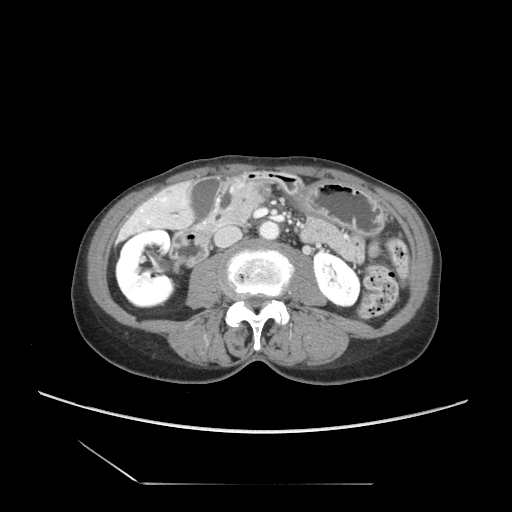

Computed tomography
Pancreas: bounding box box(229, 185, 262, 224).